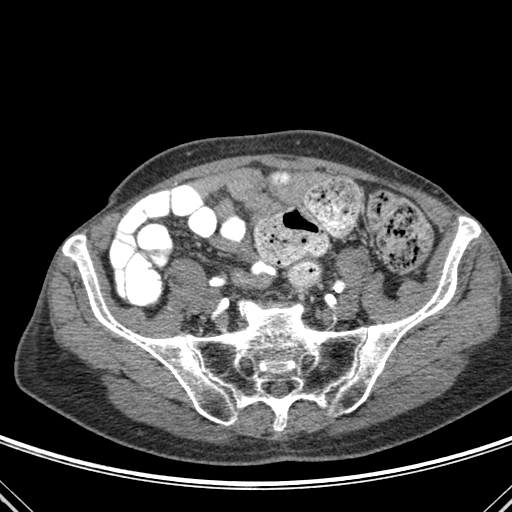

CT slice
Bone: bounding box [62,216,480,431].